Slice 85/151; Liver; CT slice
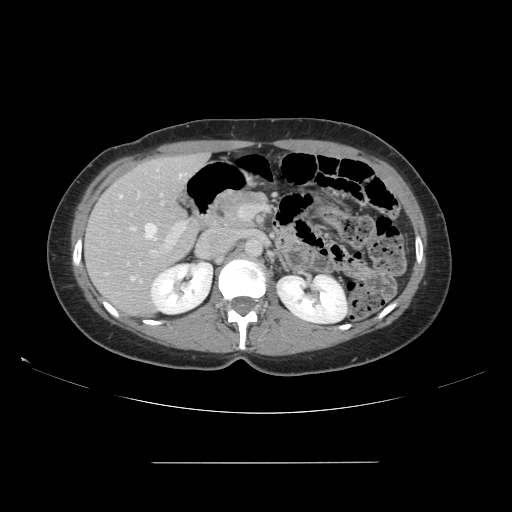
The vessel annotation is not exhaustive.
<segmentation>
  <hepatic_vessel>rect(119, 194, 121, 197); rect(130, 227, 134, 230); rect(150, 250, 157, 254); rect(130, 213, 131, 214); rect(178, 173, 186, 177); rect(131, 276, 137, 279); rect(160, 194, 161, 195); rect(145, 223, 156, 239); rect(157, 169, 158, 170); rect(138, 192, 139, 197); rect(105, 273, 107, 274); rect(139, 280, 141, 282); rect(161, 202, 163, 204); rect(165, 222, 185, 248)</hepatic_vessel>
</segmentation>